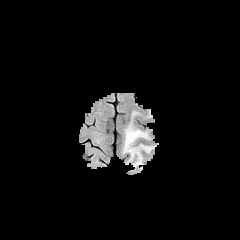
FLAIR MRI.
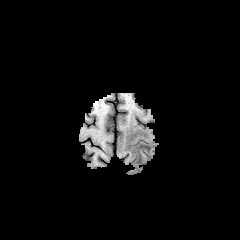
Same slice, T1-weighted magnetic resonance.
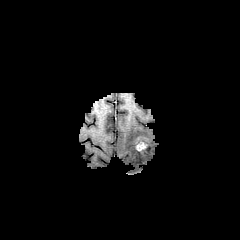
Post-contrast T1-weighted MRI.
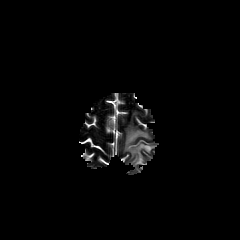
T2-weighted MRI.
edema: x1=123 y1=125 x2=149 y2=165 | enhancing tumor: x1=136 y1=144 x2=147 y2=150